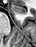

Image size 36x47, MR image
anterior_hippocampus:
  - (11, 5, 27, 13)